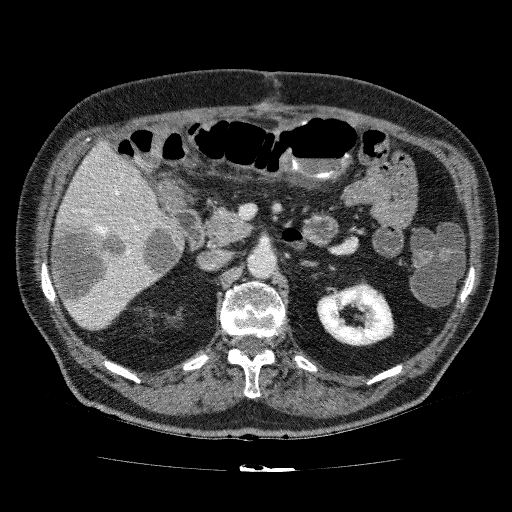

CT scan slice; Image size 512x512; Liver

The liver appears at bbox(55, 139, 185, 330). 2 hepatic lesion regions appear at bbox(51, 218, 127, 305); bbox(139, 225, 182, 277). The kidney appears at bbox(317, 283, 393, 345).